Slice 40/155; Brain
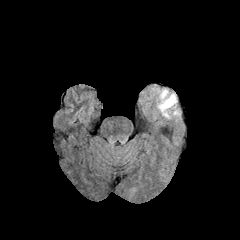
FLAIR MR image.
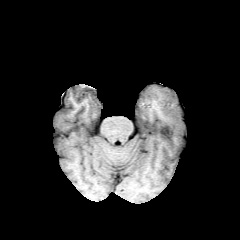
Same slice, T1-weighted magnetic resonance.
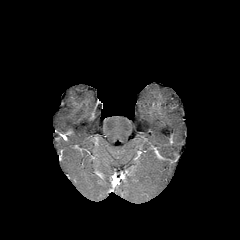
Same slice, post-contrast T1-weighted MR.
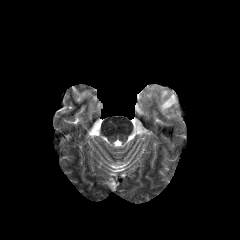
T2-weighted MR.
Edema at (139, 84, 182, 126).